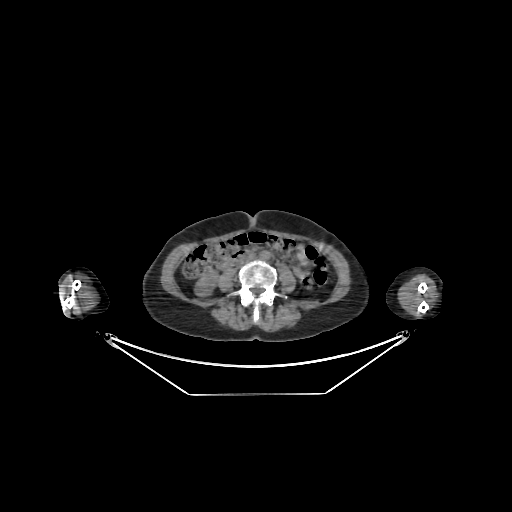

Abdomen. CT slice.
The kidney appears at [194,268,219,296].